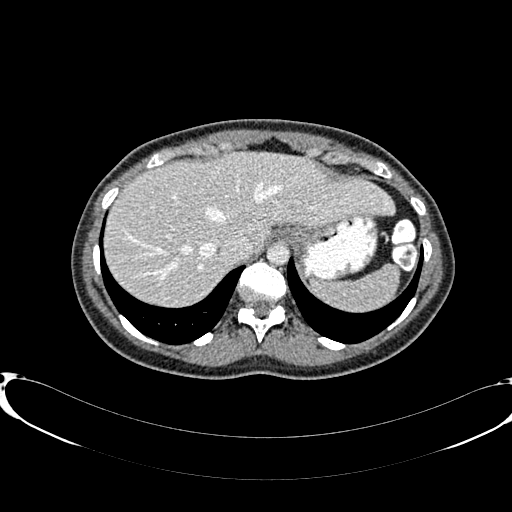
CT image

• liver: [105,152,395,307]